Abdomen, Slice 31 of 139, Image size 512x512, CT slice
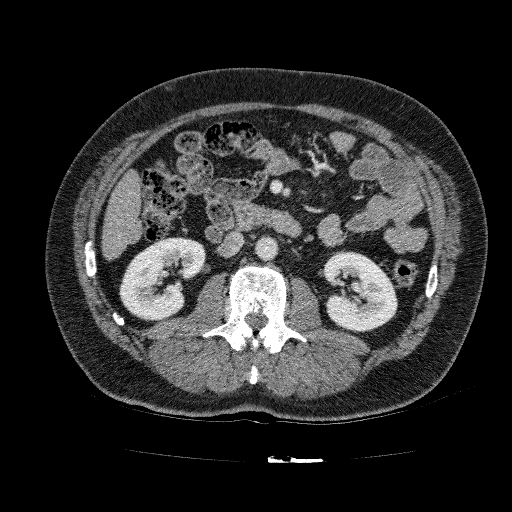

{"kidney": ["120, 238, 204, 319", "324, 252, 396, 330"], "liver": ["102, 170, 141, 258"]}